Slice 130 of 155; Head
FLAIR MRI.
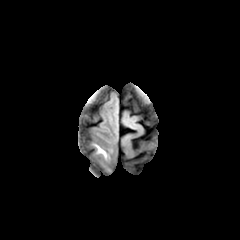
T1-weighted MR image.
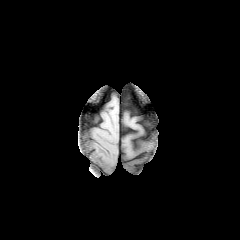
Post-contrast T1-weighted MR image.
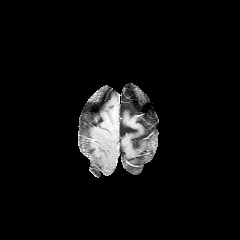
T2-weighted magnetic resonance.
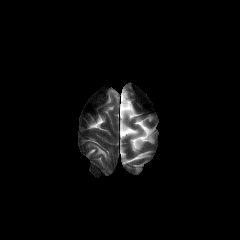
Findings:
- edema: (94, 145, 108, 158)